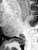 38x50 px. MRI slice.
Posterior hippocampus: {"x1": 13, "y1": 38, "x2": 24, "y2": 44}.